CT scan slice | 512x512 | Image width 438 mm | Slice index 538

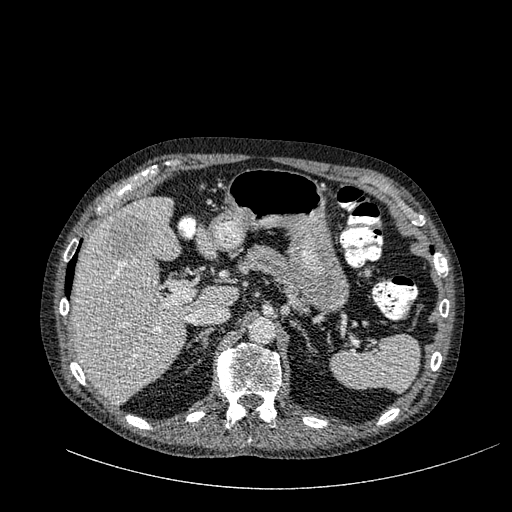 <segmentation>
  <liver>[70,199,238,403], [196,227,217,257]</liver>
  <focal_liver_lesion>[104,213,152,261]</focal_liver_lesion>
</segmentation>